FLAIR MR.
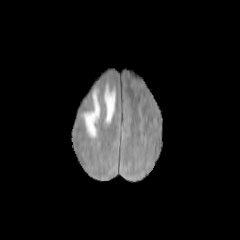
T1-weighted MR.
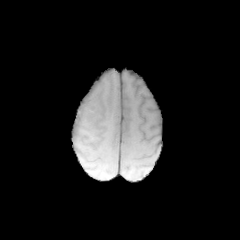
Post-contrast T1-weighted MRI.
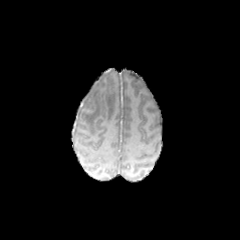
T2-weighted MR.
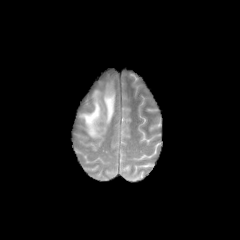
Brain
Edema at bbox=[102, 82, 115, 124]; bbox=[80, 89, 101, 137].